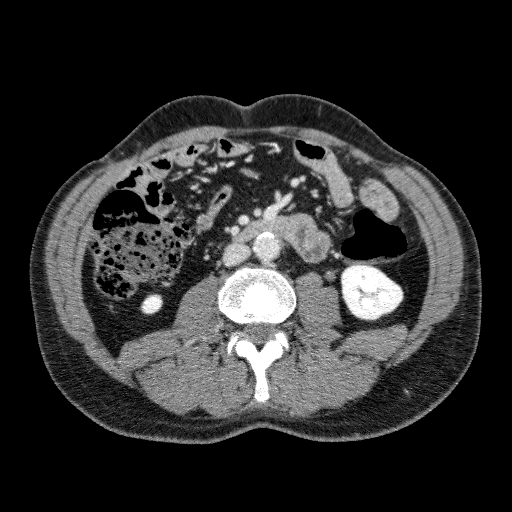 CT scan slice | Abdomen

{"kidney": ["rect(342, 265, 402, 318)", "rect(142, 295, 161, 312)"]}